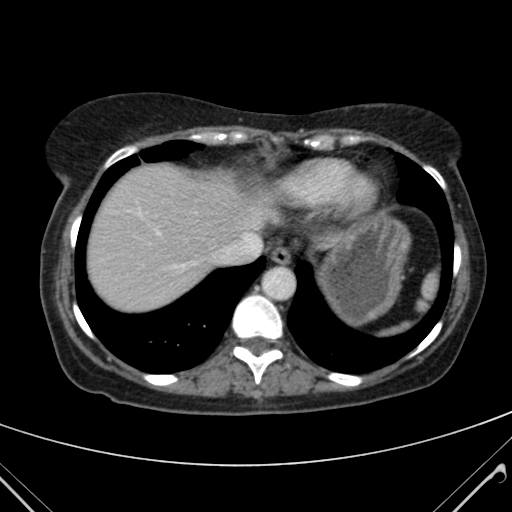

CT

<segmentation>
  <liver>[87,164,293,310]</liver>
</segmentation>